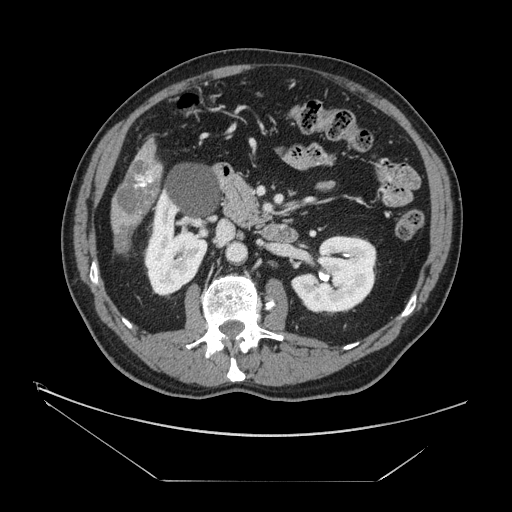

Image size 512x512; CT scan slice
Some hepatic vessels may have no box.
<segmentation>
  <liver_tumor>left=115, top=230, right=129, bottom=250; left=116, top=160, right=159, bottom=216</liver_tumor>
</segmentation>